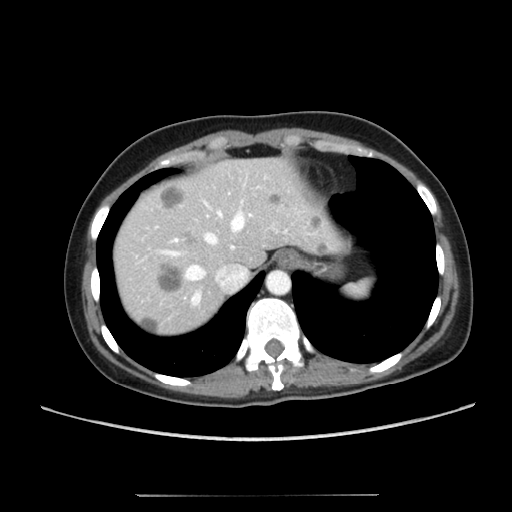
Liver. CT slice. focal_liver_lesion:
  - (x1=316, y1=242, x2=328, y2=254)
  - (x1=139, y1=316, x2=159, y2=332)
  - (x1=268, y1=193, x2=281, y2=205)
  - (x1=159, y1=184, x2=186, y2=208)
  - (x1=157, y1=262, x2=183, y2=291)
  - (x1=182, y1=231, x2=196, y2=243)
  - (x1=309, y1=214, x2=320, y2=227)
liver:
  - (x1=113, y1=159, x2=351, y2=335)